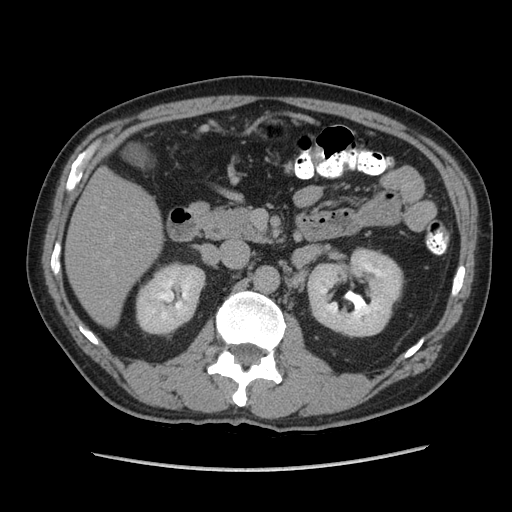 Computed tomography; 512x512
pancreas:
  - (203, 206, 265, 242)